Chest | Field of view 360x360 mm | Slice 546/689 | CT | 512x512

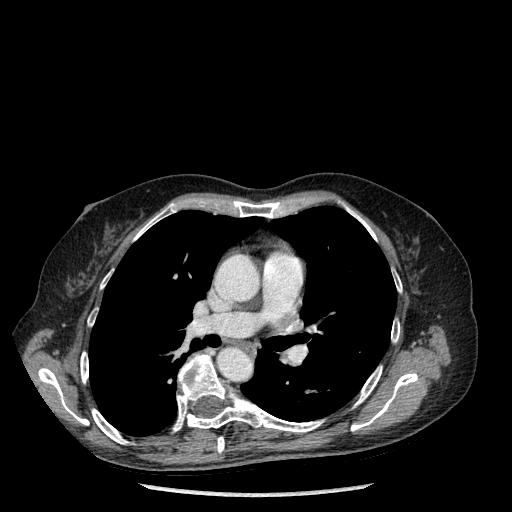
lung:
  - [89,210,263,436]
  - [241,206,396,421]
bone:
  - [231,201,283,218]
  - [92,408,129,444]
  - [351,372,417,431]
  - [133,203,176,240]
  - [217,436,224,452]
  - [393,272,402,292]
  - [38,368,89,425]
  - [391,319,399,342]
  - [100,272,110,288]
  - [354,366,382,407]
  - [173,353,324,432]
  - [87,309,95,326]
  - [343,204,377,241]
  - [80,351,88,383]